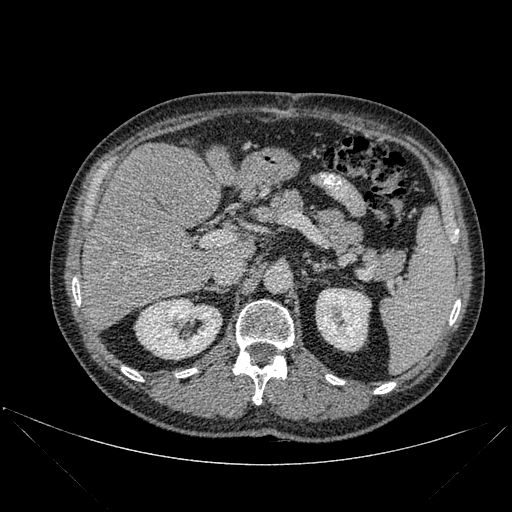
Abdomen | CT image
Kidney at x1=135 y1=299 x2=221 y2=359, x1=316 y1=288 x2=370 y2=350.
Bone at x1=175 y1=368 x2=196 y2=377, x1=233 y1=300 x2=294 y2=404, x1=121 y1=367 x2=143 y2=381, x1=72 y1=278 x2=80 y2=305, x1=449 y1=300 x2=460 y2=325, x1=374 y1=382 x2=395 y2=393, x1=326 y1=374 x2=344 y2=384.
Liver at x1=206 y1=148 x2=235 y2=184, x1=242 y1=184 x2=252 y2=197, x1=81 y1=143 x2=220 y2=330.